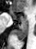
Medial temporal lobe; MR image
{"posterior_hippocampus": ["15:20:28:40"], "anterior_hippocampus": ["20:16:26:19", "11:11:16:19"]}